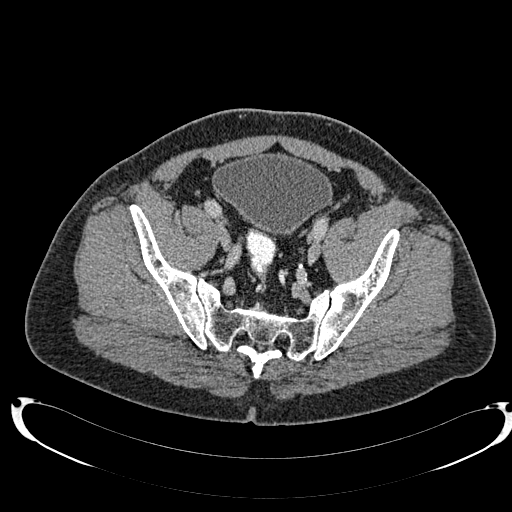

Computed tomography.

Urinary bladder: bounding box 212:152:330:235.